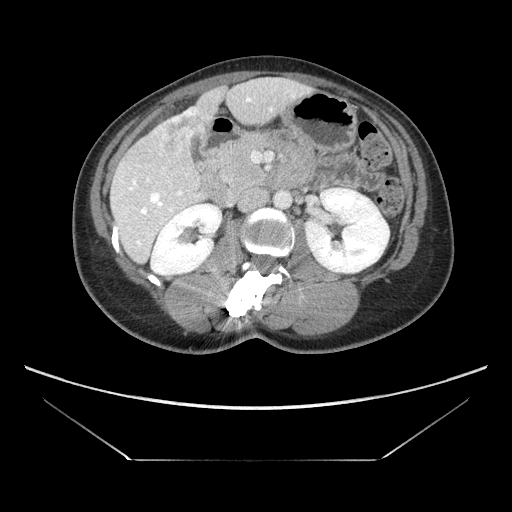

CT scan slice
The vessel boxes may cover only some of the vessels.
Liver tumor: bounding box <bbox>147, 106, 206, 162</bbox>.